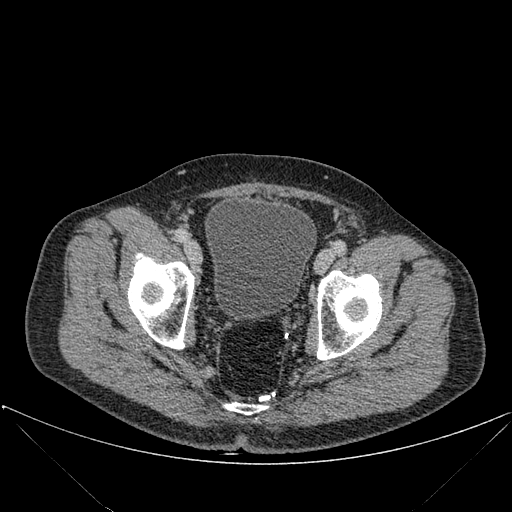
CT, Lower abdomen
Urinary bladder — region(205, 196, 316, 320).
Bone — region(224, 402, 267, 414); region(317, 270, 381, 359); region(128, 253, 194, 349).